Computed tomography, Image size 512x512, Field of view 360x360 mm, Slice 175/689

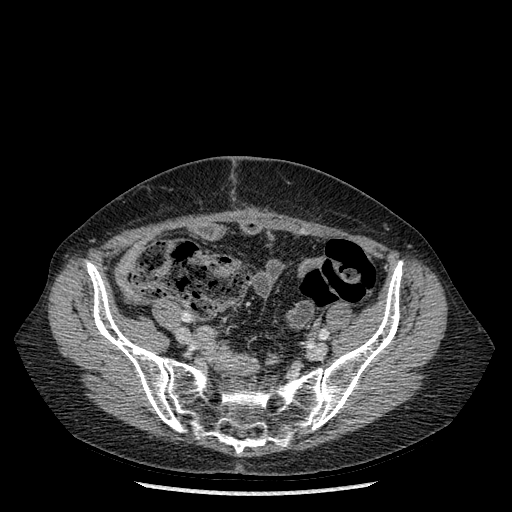

<segmentation>
  <bone>85:260:403:455</bone>
</segmentation>